Abdomen, Computed tomography, Image size 512x512

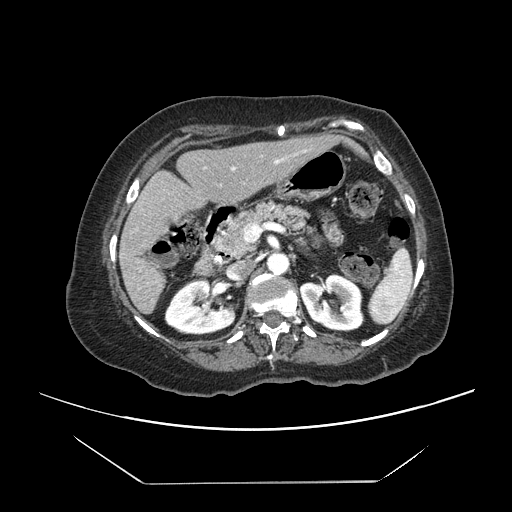

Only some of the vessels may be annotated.
The hepatic vessel is located at [x1=244, y1=224, x2=260, y2=241].